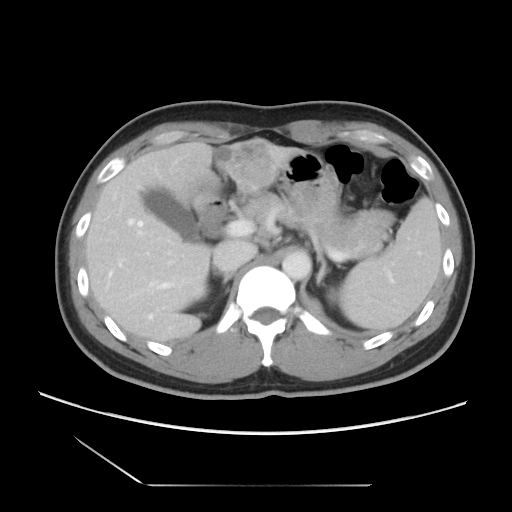
CT scan slice
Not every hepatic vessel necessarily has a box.
hepatic vessel: 138 222 141 225, 130 220 132 222 | liver tumor: 216 140 276 190